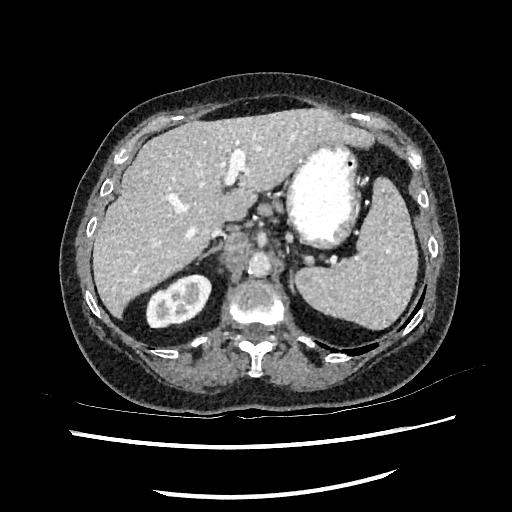
Liver | CT
{
  "liver": [
    "94 108 373 318"
  ],
  "kidney": [
    "147 275 210 327"
  ]
}